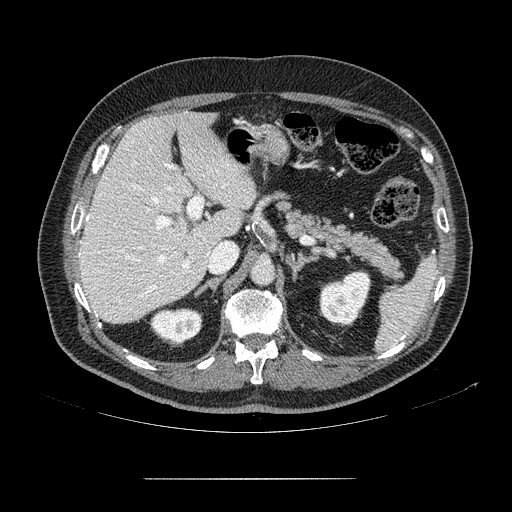
CT image. 512x512 px. Abdomen. Findings:
• pancreas: x1=276 y1=200 x2=404 y2=281